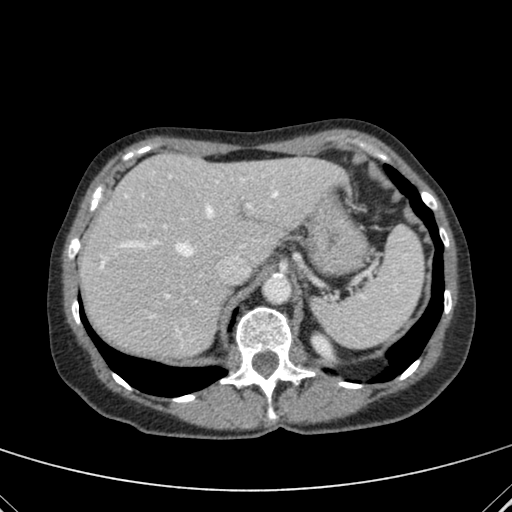 CT
The liver is located at <box>80,154,342,356</box>. The kidney lies within <box>313,336,330,356</box>.